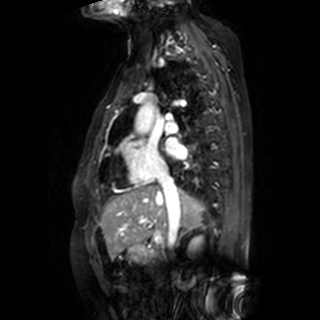
MR. Cardiac.
Left atrium = x1=166 y1=138 x2=186 y2=158.